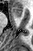 MRI slice. anterior_hippocampus:
  - x1=12 y1=8 x2=22 y2=17